Image size 240x240
FLAIR MRI.
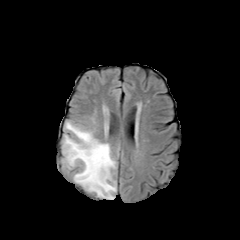
T1-weighted MR image.
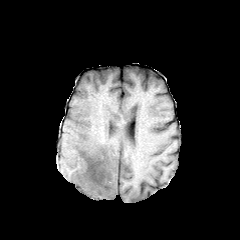
Post-contrast T1-weighted MRI.
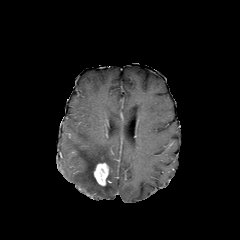
T2-weighted magnetic resonance.
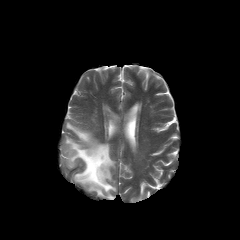
non-enhancing tumor core: 80 152 107 183 | enhancing tumor: 94 162 108 185 | edema: 62 121 116 199